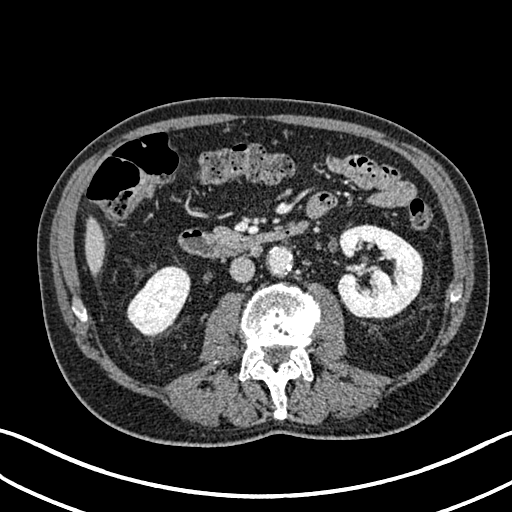
Abdomen. CT.

<segmentation>
  <liver>box(86, 217, 104, 273)</liver>
  <kidney>box(338, 225, 422, 317); box(128, 267, 189, 334)</kidney>
</segmentation>